512x512 px; CT scan slice; Slice 89/241; Chest

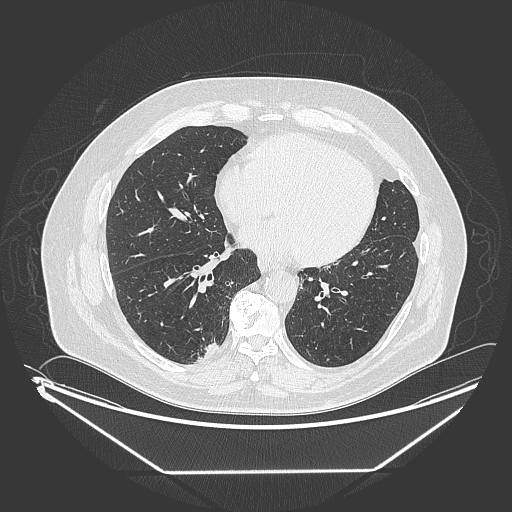 lung_tumor:
  - 195:343:218:362